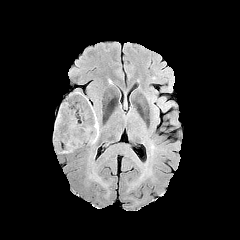
FLAIR magnetic resonance.
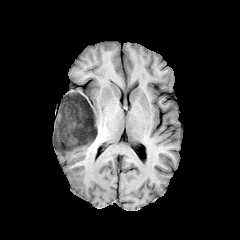
T1-weighted MR image of the same slice.
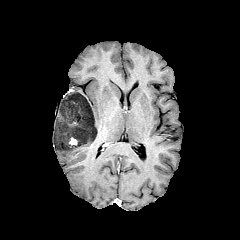
Post-contrast T1-weighted magnetic resonance of the same slice.
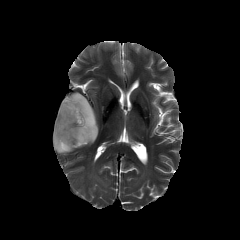
T2-weighted MR image.
Image size 240x240
<segmentation>
  <enhancing_tumor>box(68, 137, 77, 145)</enhancing_tumor>
  <non-enhancing_tumor_core>box(55, 94, 97, 150)</non-enhancing_tumor_core>
  <edema>box(54, 135, 72, 153); box(82, 105, 98, 145)</edema>
</segmentation>